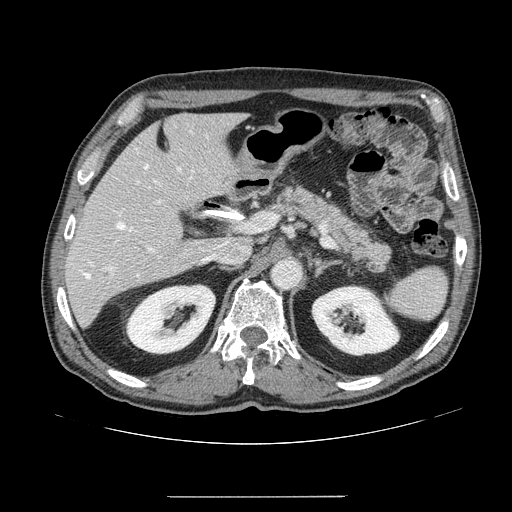

Image size 512x512 | Abdomen | Computed tomography
{"pancreas": ["l=263, t=182, r=396, b=276"]}